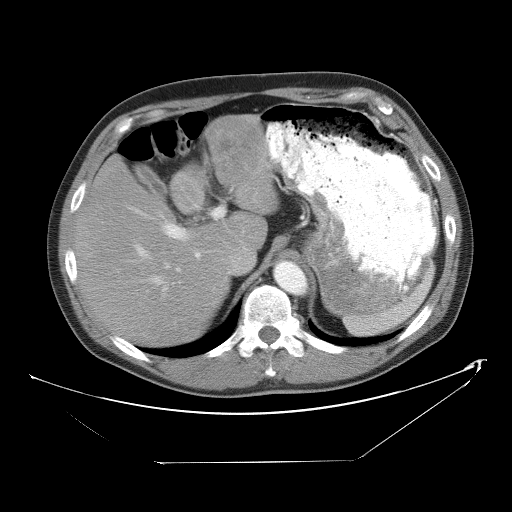

CT scan slice, Liver
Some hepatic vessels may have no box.
13 hepatic vessel regions are located at x1=240, y1=241, x2=241, y2=242; x1=166, y1=264, x2=169, y2=267; x1=176, y1=268, x2=179, y2=270; x1=151, y1=276, x2=163, y2=284; x1=163, y1=285, x2=166, y2=294; x1=213, y1=208, x2=222, y2=217; x1=135, y1=244, x2=148, y2=258; x1=162, y1=221, x2=173, y2=233; x1=131, y1=208, x2=147, y2=216; x1=187, y1=233, x2=188, y2=238; x1=253, y1=199, x2=255, y2=202; x1=180, y1=228, x2=183, y2=228; x1=195, y1=252, x2=197, y2=255. The liver tumor is at x1=222, y1=141, x2=249, y2=160.